Slice index 54; CT scan slice
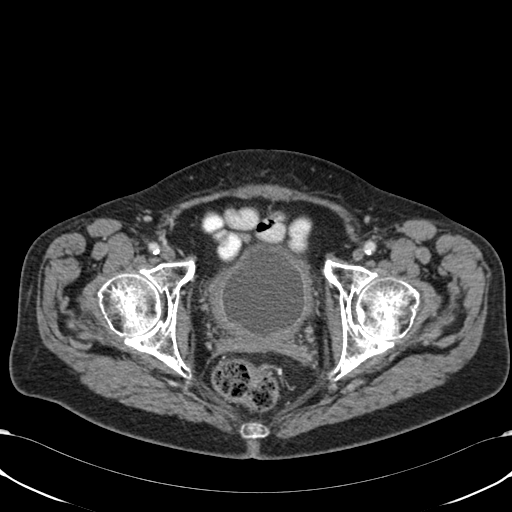

The urinary bladder appears at 223,249,303,335.